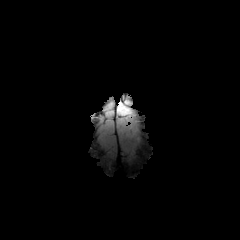
FLAIR MR image.
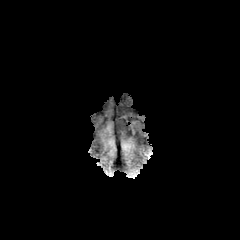
T1-weighted MR image.
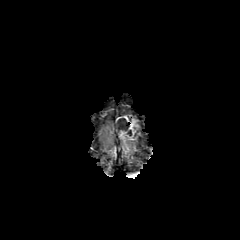
Post-contrast T1-weighted MR of the same slice.
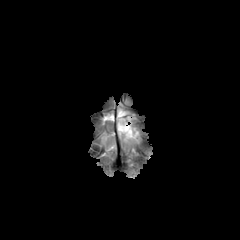
T2-weighted MR.
Brain
Enhancing tumor: bounding box (120, 117, 140, 139), (116, 114, 132, 122).
Non-enhancing tumor core: bounding box (116, 118, 127, 131).